Slice 38/55; CT slice; Liver; 512x512
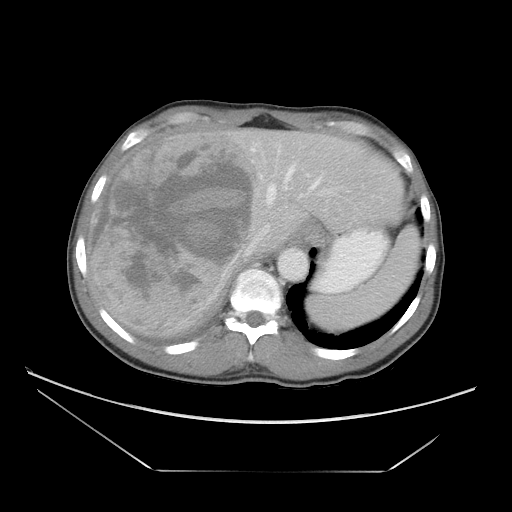 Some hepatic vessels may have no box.
Liver tumor: [88, 131, 262, 337].
Hepatic vessel: [241, 250, 251, 256], [267, 185, 275, 203], [282, 163, 295, 189].